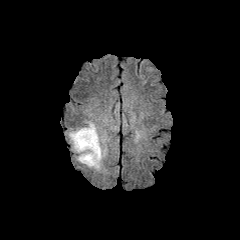
FLAIR MRI.
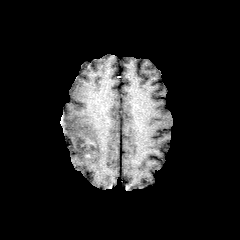
T1-weighted MRI of the same slice.
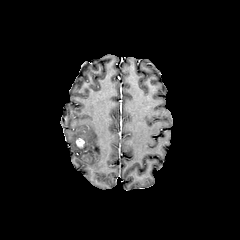
Post-contrast T1-weighted MRI.
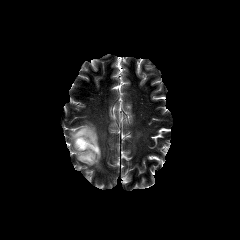
Same slice, T2-weighted MR.
non-enhancing tumor core: {"x1": 75, "y1": 140, "x2": 87, "y2": 153} | edema: {"x1": 68, "y1": 120, "x2": 105, "y2": 170} | enhancing tumor: {"x1": 76, "y1": 138, "x2": 84, "y2": 147}